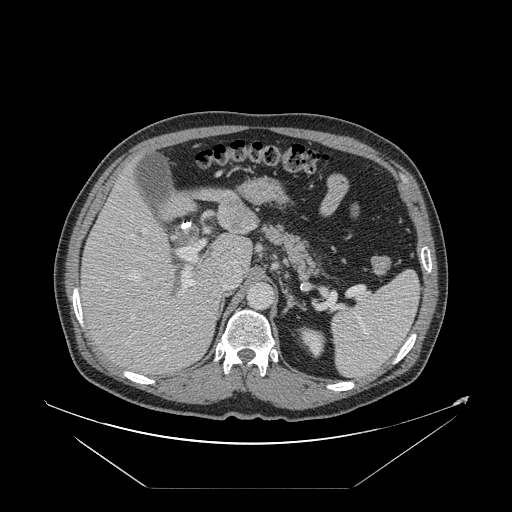

CT scan slice | Abdomen | Image size 512x512
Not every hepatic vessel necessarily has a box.
* hepatic vessel: 142,230,145,232; 213,290,215,291; 104,234,106,235; 178,295,179,296; 200,195,217,200; 172,232,178,239; 211,252,243,290; 205,214,210,215; 128,235,134,238; 181,223,190,229; 205,229,208,231; 131,317,133,320; 177,240,204,288; 129,274,139,279